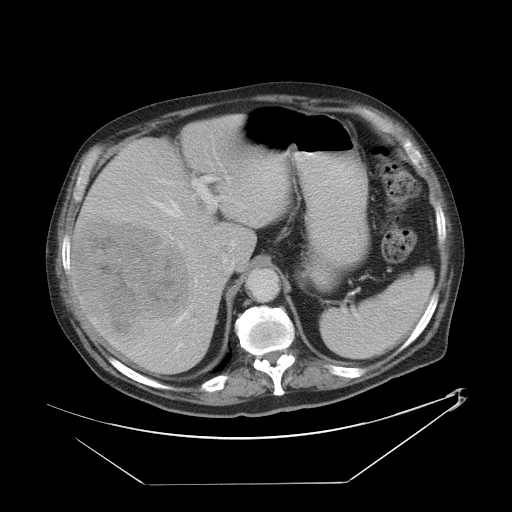 CT slice.

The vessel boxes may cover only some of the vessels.
The most prominent 15 hepatic vessel regions (of 16) appear at 154:202:163:208, 266:167:268:168, 221:195:224:198, 223:170:225:171, 227:177:229:182, 195:280:197:284, 189:306:191:308, 163:201:181:216, 180:243:182:247, 176:342:182:350, 192:176:217:208, 176:309:188:322, 263:172:267:178, 170:236:171:238, 275:169:279:170. The liver tumor is located at 72:216:191:347.